Field of view 341x341 mm | CT | Slice 140 of 192 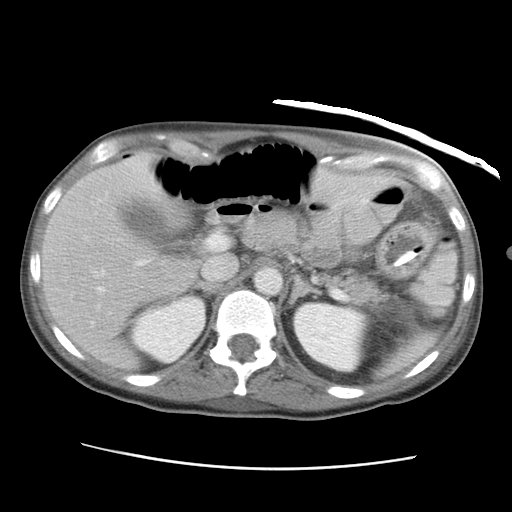 {
  "kidney": [
    "bbox(294, 303, 365, 371)",
    "bbox(133, 297, 204, 362)"
  ],
  "liver": [
    "bbox(42, 153, 197, 369)",
    "bbox(203, 264, 220, 278)",
    "bbox(312, 175, 404, 218)"
  ]
}